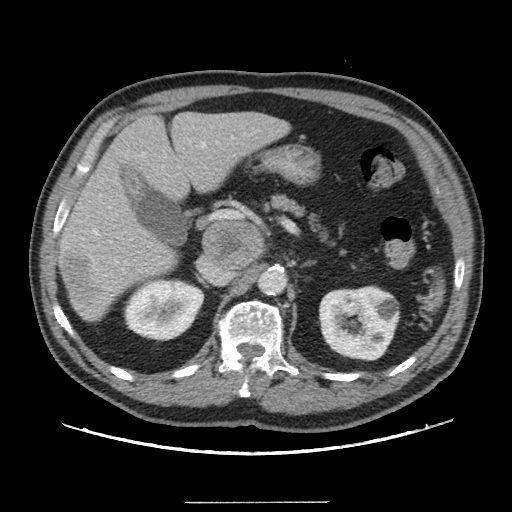
Liver. Image size 512x512. CT image.

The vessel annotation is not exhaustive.
<segmentation>
  <liver_tumor>62,250,101,310</liver_tumor>
</segmentation>